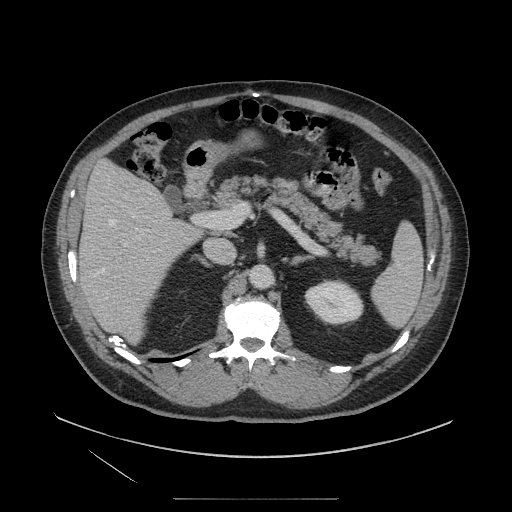
CT. Abdomen.

The pancreas lies within region(209, 175, 381, 267).